Head | Field of view 240 mm wide, 1.00 mm slice spacing
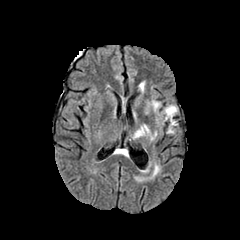
FLAIR magnetic resonance.
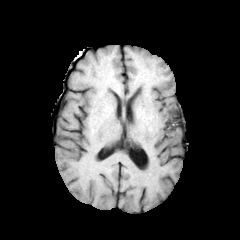
T1-weighted MR image of the same slice.
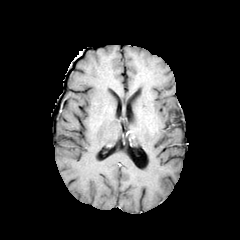
Post-contrast T1-weighted MR.
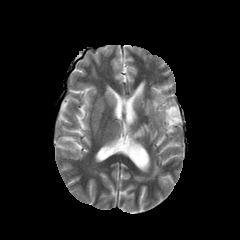
T2-weighted MRI of the same slice.
- non-enhancing tumor core: <bbox>168, 108, 177, 125</bbox>
- edema: <bbox>151, 100, 178, 133</bbox>, <bbox>152, 165, 160, 175</bbox>, <bbox>132, 125, 149, 138</bbox>